FLAIR MR.
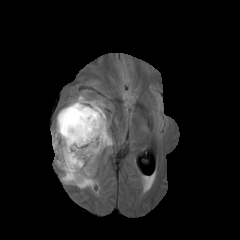
T1-weighted MR.
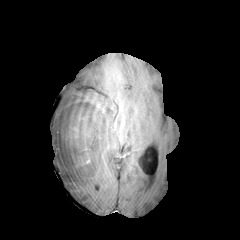
Post-contrast T1-weighted MR image.
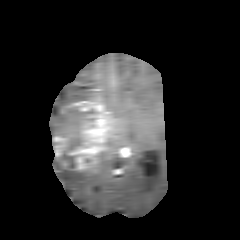
T2-weighted MRI.
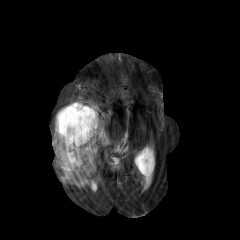
Head
Non-enhancing tumor core: (54,138,80,172), (54,108,92,136).
Edema: (91,99,105,109), (51,90,87,149), (60,166,97,189).
Enhancing tumor: (53,101,108,170).